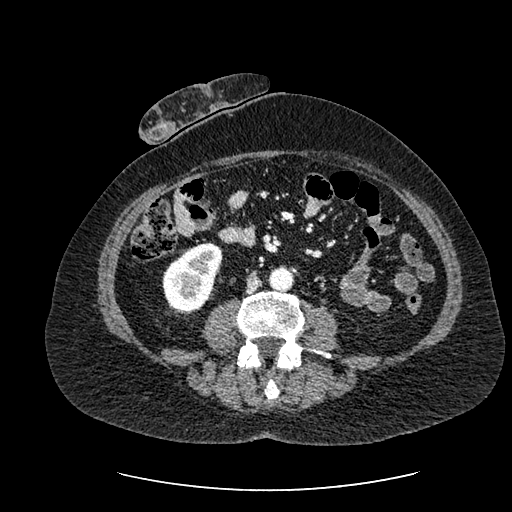 512x512 px. CT scan slice. Abdomen.
{
  "kidney": [
    "x1=163, y1=243, x2=221, y2=311"
  ]
}